Field of view 240 mm wide, 1.00 mm slice spacing
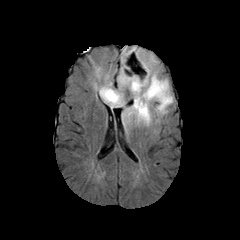
FLAIR MRI.
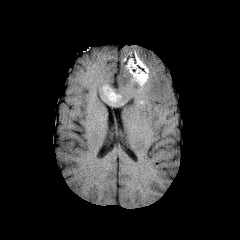
Same slice, T1-weighted MR image.
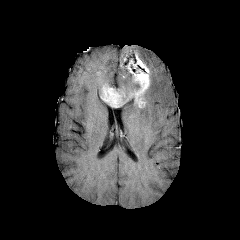
Same slice, post-contrast T1-weighted MR image.
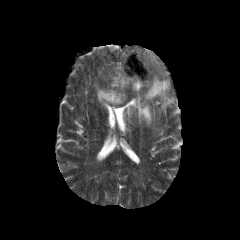
T2-weighted MR of the same slice.
Non-enhancing tumor core: bounding box [140, 91, 146, 107], [115, 78, 140, 105], [126, 56, 147, 76].
Edema: bounding box [122, 68, 173, 130], [117, 49, 136, 92], [136, 49, 158, 69], [93, 82, 102, 95].
Enhancing tumor: bounding box [101, 87, 124, 107], [131, 64, 149, 107].